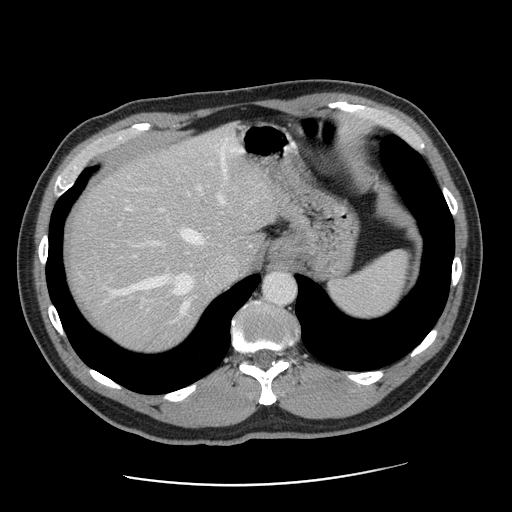
CT
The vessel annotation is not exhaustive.
The liver tumor appears at 198:197:206:205. 10 hepatic vessel regions are located at 161:208:163:210, 171:274:192:294, 132:276:167:288, 128:207:130:209, 220:139:228:174, 110:288:130:293, 198:186:200:188, 181:302:188:314, 181:228:237:283, 219:194:225:203.